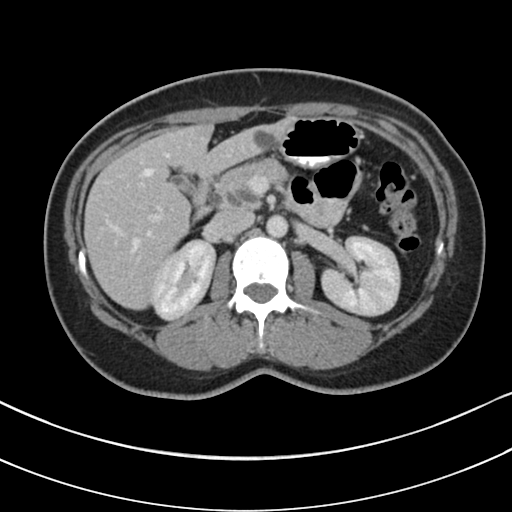 CT scan slice | Image size 512x512
The pancreatic tumor is at box(224, 188, 259, 207). The pancreas is located at box(206, 159, 290, 210).